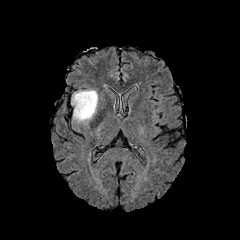
FLAIR MR image.
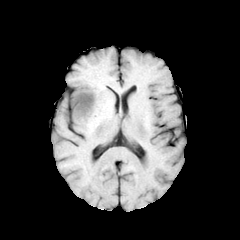
T1-weighted MR of the same slice.
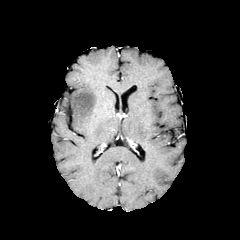
Post-contrast T1-weighted MR.
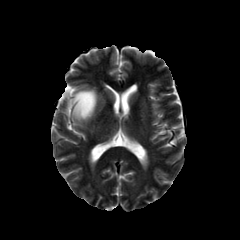
T2-weighted MRI.
Head.
Edema: bounding box [71, 89, 97, 121].